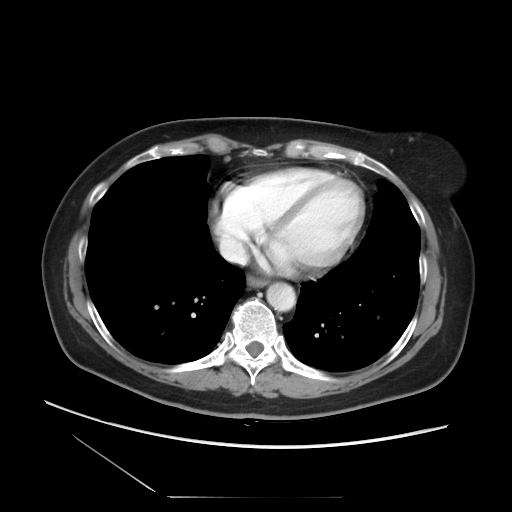

Computed tomography
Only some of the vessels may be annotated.
The hepatic vessel is at <bbox>218, 229, 247, 264</bbox>.